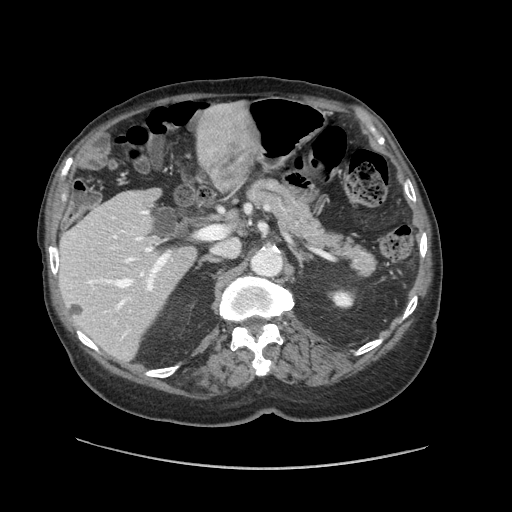 Liver; Computed tomography
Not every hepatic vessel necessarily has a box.
{
  "liver_tumor": [
    "212 138 249 188"
  ],
  "hepatic_vessel": [
    "141 272 143 275",
    "102 278 132 287",
    "198 225 226 239",
    "146 248 151 251",
    "148 254 168 287",
    "212 240 238 254"
  ]
}